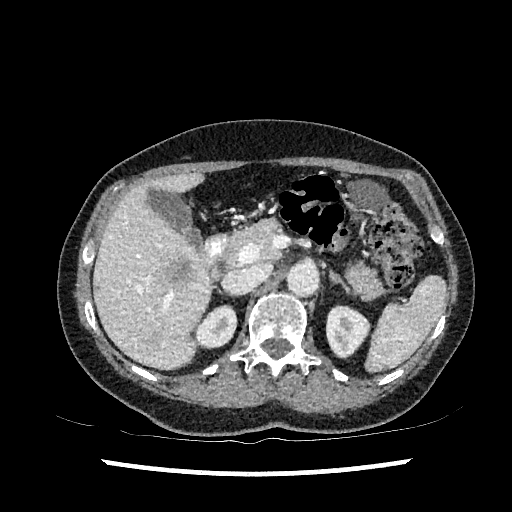

Abdomen | Image size 512x512 | Computed tomography

liver: <bbox>94, 172, 211, 368</bbox> | kidney: <bbox>197, 307, 236, 346</bbox>, <bbox>327, 307, 368, 356</bbox> | focal liver lesion: <bbox>152, 332, 162, 343</bbox>, <bbox>166, 259, 192, 286</bbox>